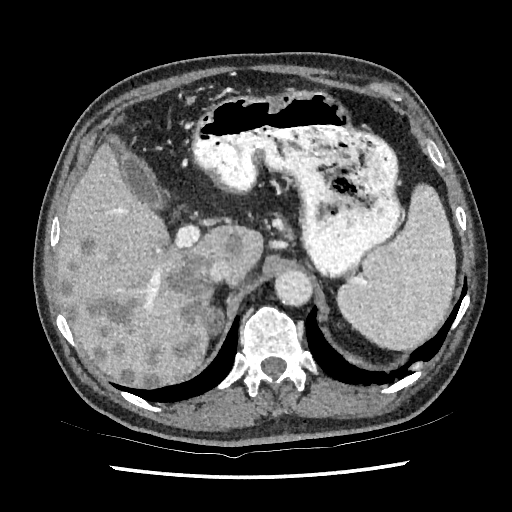 512x512; Liver; CT
Liver lesion — bbox=[174, 332, 197, 357]; bbox=[77, 237, 96, 255]; bbox=[118, 368, 134, 383]; bbox=[226, 235, 243, 254]; bbox=[146, 347, 161, 366]; bbox=[166, 252, 212, 327]; bbox=[85, 294, 143, 326]; bbox=[143, 373, 159, 385]; bbox=[93, 342, 124, 362]; bbox=[60, 279, 73, 295]; bbox=[64, 256, 82, 273]; bbox=[63, 304, 78, 323]; bbox=[99, 327, 111, 339]; bbox=[104, 249, 118, 265].
Liver — bbox=[56, 135, 261, 385].